FLAIR MR.
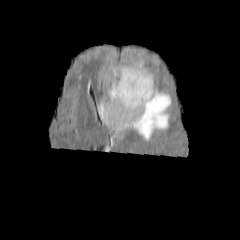
T1-weighted magnetic resonance.
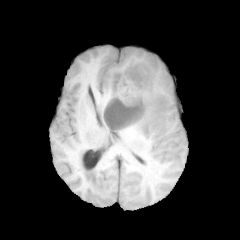
Post-contrast T1-weighted MR image.
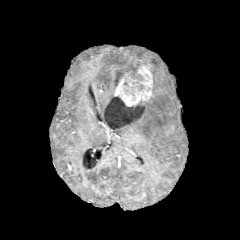
T2-weighted MRI.
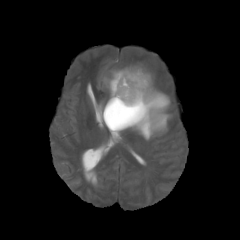
Image size 240x240; Head
3 edema regions are located at 123:86:171:139, 103:73:116:99, 111:63:140:74. 3 non-enhancing tumor core regions are located at 113:71:123:87, 104:95:144:129, 124:66:144:91. 2 enhancing tumor regions are bounded by 137:64:152:89, 114:74:152:106.